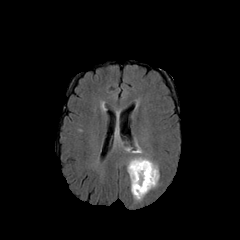
FLAIR MRI.
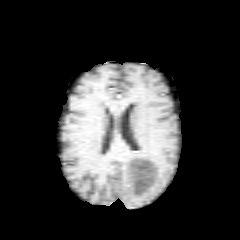
T1-weighted magnetic resonance of the same slice.
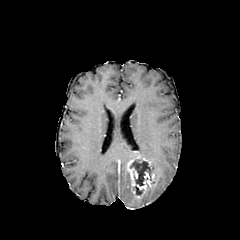
Same slice, post-contrast T1-weighted magnetic resonance.
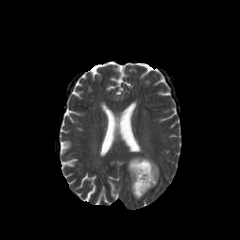
T2-weighted MRI of the same slice.
Head
Annotated regions:
* enhancing tumor: box=[127, 160, 155, 190]
* non-enhancing tumor core: box=[130, 160, 151, 185]
* edema: box=[133, 138, 143, 153]; box=[127, 156, 159, 201]